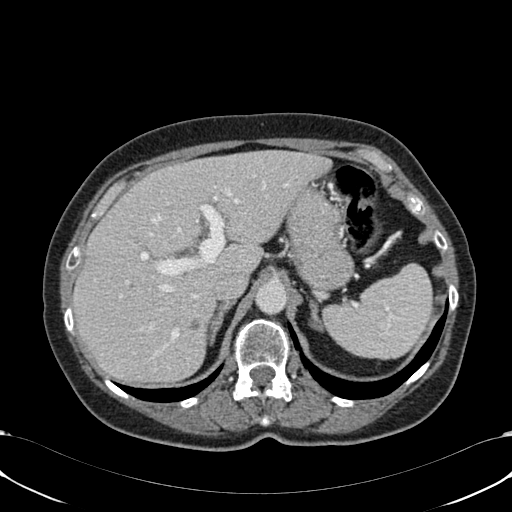 CT slice; 512x512 px
The liver is bounded by [73,151,330,383]. The focal liver lesion is bounded by [190,320,199,329].